FLAIR magnetic resonance.
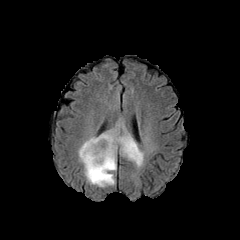
T1-weighted magnetic resonance.
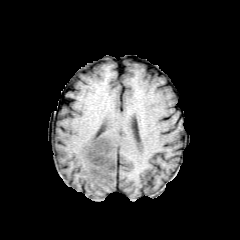
Post-contrast T1-weighted MR image.
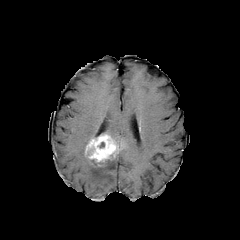
T2-weighted magnetic resonance.
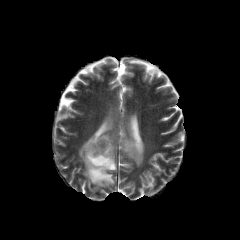
240x240 px
{"edema": ["[102, 116, 144, 167]", "[78, 134, 116, 187]"], "enhancing_tumor": ["[85, 133, 125, 166]"]}